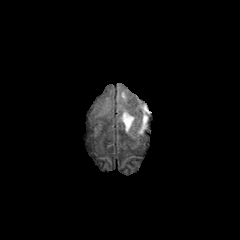
FLAIR MR image.
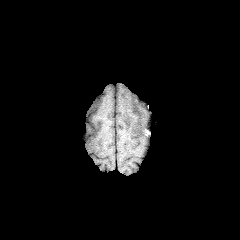
Same slice, T1-weighted MR image.
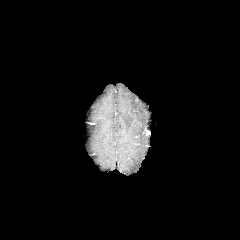
Same slice, post-contrast T1-weighted MR.
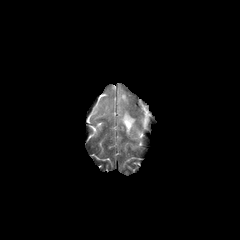
T2-weighted magnetic resonance of the same slice.
Brain
edema:
  - <bbox>120, 104, 149, 135</bbox>